CT slice, Slice index 563, Field of view 382 mm wide, 0.70 mm slice spacing
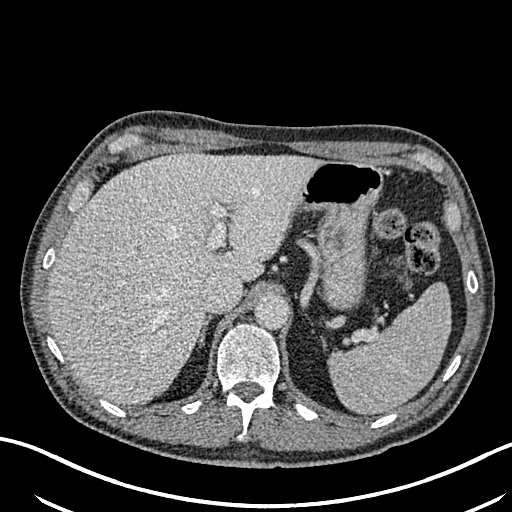
{
  "liver": [
    "bbox=[49, 154, 325, 405]"
  ]
}